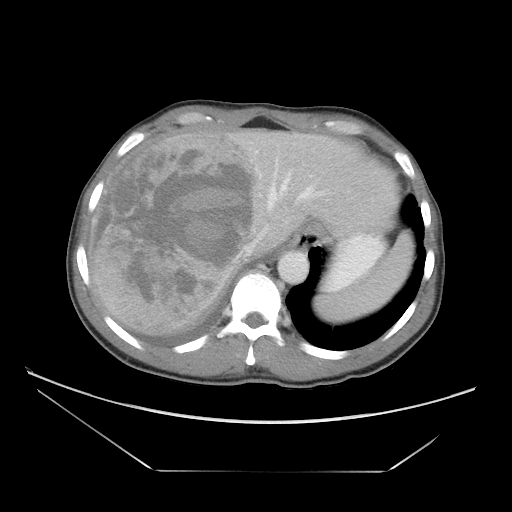
Liver; 512x512 px; CT scan slice

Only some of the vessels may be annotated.
hepatic vessel: rect(228, 273, 229, 276); rect(269, 187, 275, 206); rect(278, 168, 294, 199); rect(242, 250, 251, 255); rect(301, 189, 309, 196) | liver tumor: rect(89, 133, 260, 334)